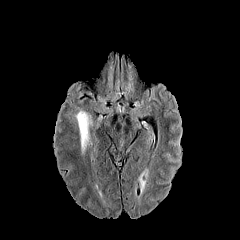
FLAIR magnetic resonance.
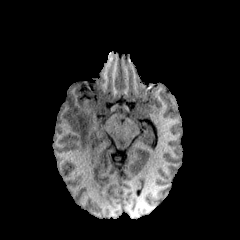
T1-weighted MRI of the same slice.
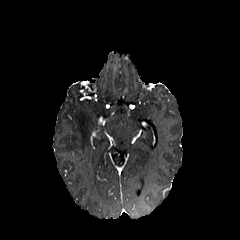
Post-contrast T1-weighted magnetic resonance of the same slice.
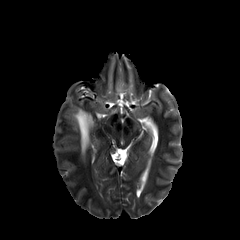
T2-weighted MR of the same slice.
Edema at (75,108,93,155).